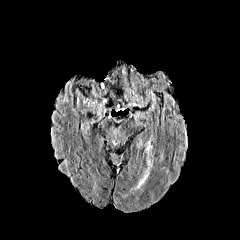
FLAIR magnetic resonance.
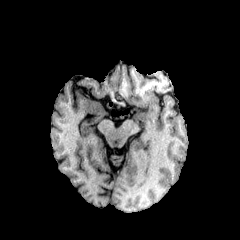
Same slice, T1-weighted magnetic resonance.
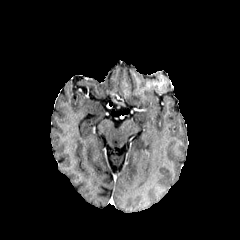
Post-contrast T1-weighted MRI.
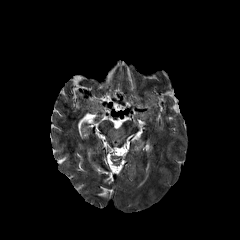
T2-weighted magnetic resonance.
Brain | 240x240 px
Edema: (left=135, top=160, right=152, bottom=189).